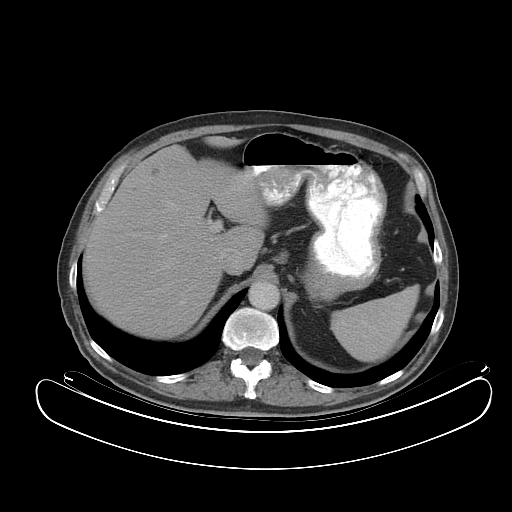 Computed tomography; Image size 512x512

<segmentation>
  <spleen>x1=332 y1=290 x2=416 y2=360</spleen>
</segmentation>